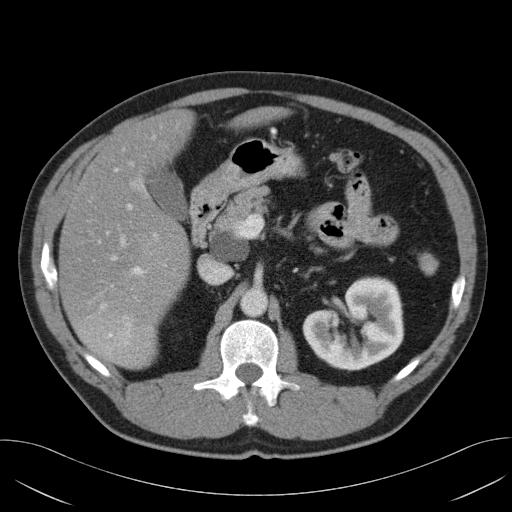 Computed tomography
Pancreas: x1=208, y1=185, x2=272, y2=256.
Pancreatic tumor: x1=211, y1=229, x2=249, y2=261.